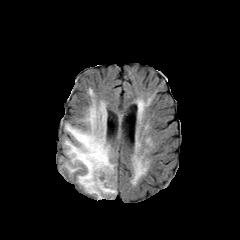
FLAIR MR image.
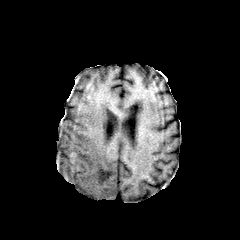
T1-weighted MRI.
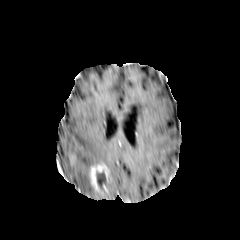
Same slice, post-contrast T1-weighted MR image.
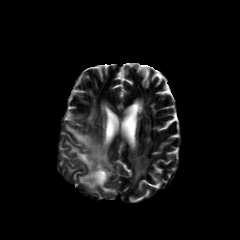
T2-weighted MR.
Image size 240x240; Head
The non-enhancing tumor core is bounded by l=96, t=170, r=106, b=193. 2 edema regions appear at l=64, t=99, r=116, b=199; l=136, t=164, r=143, b=177. The enhancing tumor is located at l=89, t=164, r=109, b=191.